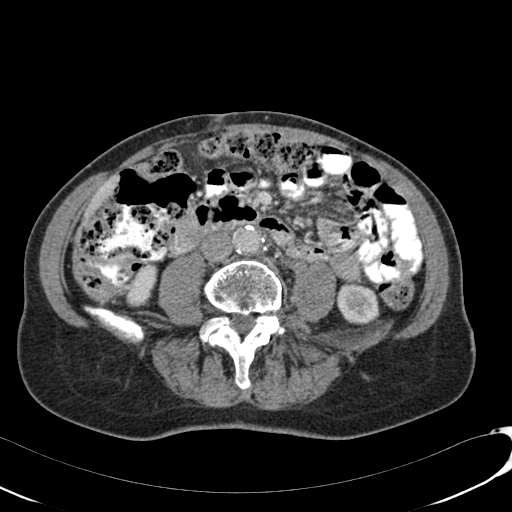
512x512 px; CT image

Liver: bounding box bbox(85, 175, 118, 216).
Kidney: bounding box bbox(125, 265, 155, 304); bbox(338, 285, 377, 322).